FLAIR MR.
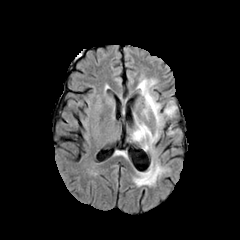
T1-weighted MRI.
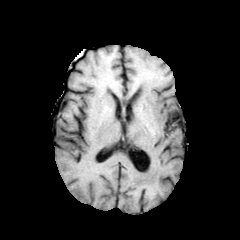
Post-contrast T1-weighted MRI.
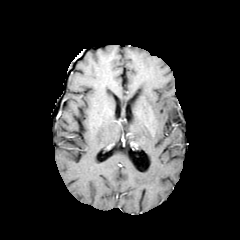
T2-weighted MR.
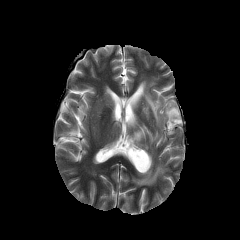
Brain, 240x240 px
3 edema regions are bounded by 137 79 177 134, 130 112 159 155, 133 157 168 186.